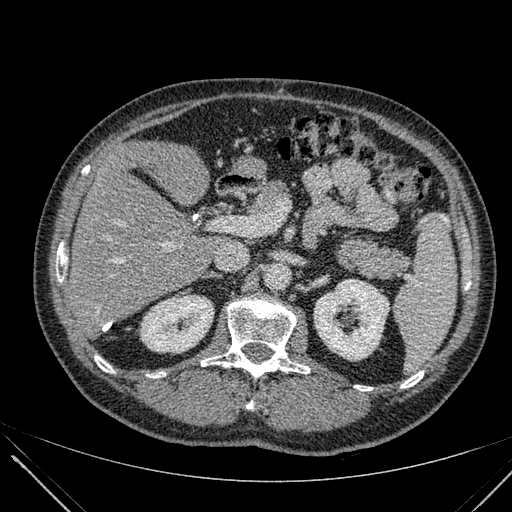
CT.
2 kidney regions are bounded by x1=141 y1=295 x2=213 y2=352, x1=314 y1=279 x2=388 y2=359. The liver is at x1=70 y1=139 x2=229 y2=339.